Image width 240 mm
FLAIR magnetic resonance.
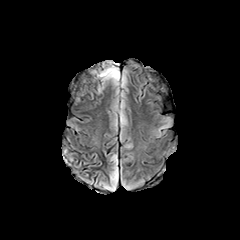
T1-weighted magnetic resonance.
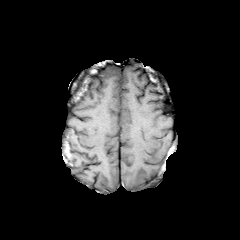
Post-contrast T1-weighted MRI.
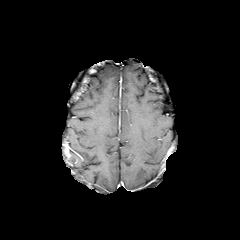
T2-weighted magnetic resonance.
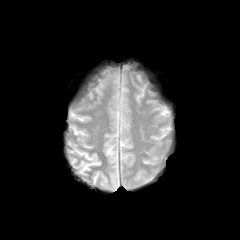
The edema is at [112, 169, 118, 189].